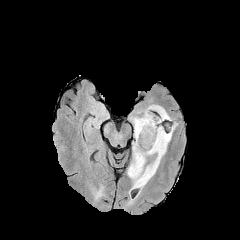
FLAIR MRI.
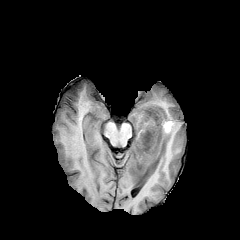
T1-weighted MRI of the same slice.
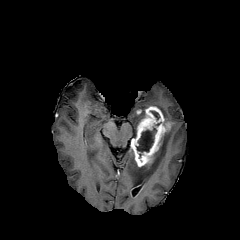
Post-contrast T1-weighted magnetic resonance of the same slice.
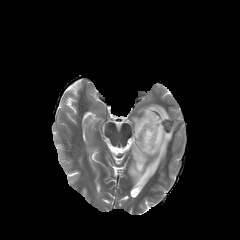
T2-weighted magnetic resonance.
240x240 px
non-enhancing tumor core: 149 110 160 121, 135 121 168 158, 138 109 145 121 | edema: 145 104 171 120, 129 116 139 137, 127 122 177 189 | enhancing tumor: 131 106 167 166